FLAIR MR image.
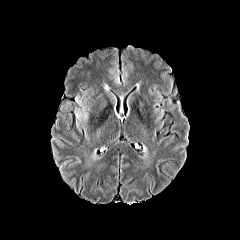
T1-weighted MR image.
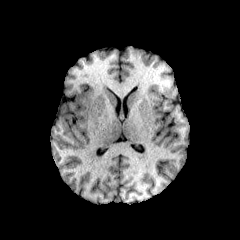
Post-contrast T1-weighted MR image.
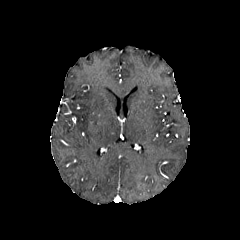
T2-weighted MR image.
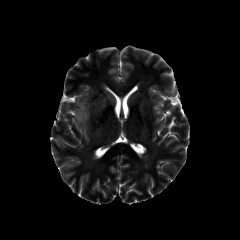
Edema at region(74, 96, 88, 138).